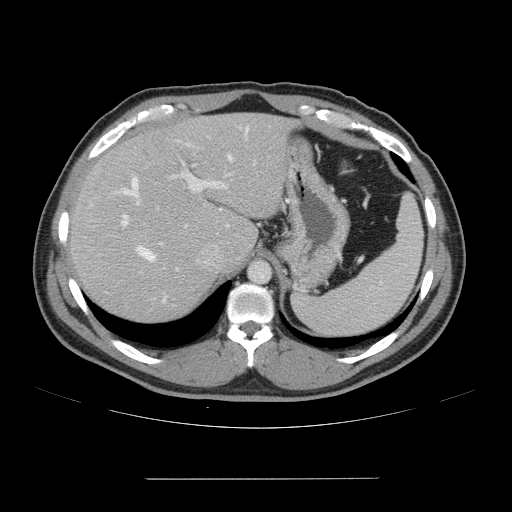 Liver, CT scan slice, 512x512

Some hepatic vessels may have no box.
hepatic_vessel:
  - (122, 215, 128, 225)
  - (184, 143, 190, 145)
  - (245, 127, 248, 133)
  - (137, 201, 138, 204)
  - (163, 296, 166, 302)
  - (182, 162, 183, 165)
  - (117, 176, 137, 194)
  - (185, 225, 187, 226)
  - (159, 243, 162, 243)
  - (193, 164, 195, 165)
  - (228, 155, 231, 159)
  - (171, 171, 227, 191)
  - (136, 246, 154, 260)